Abdomen | CT slice
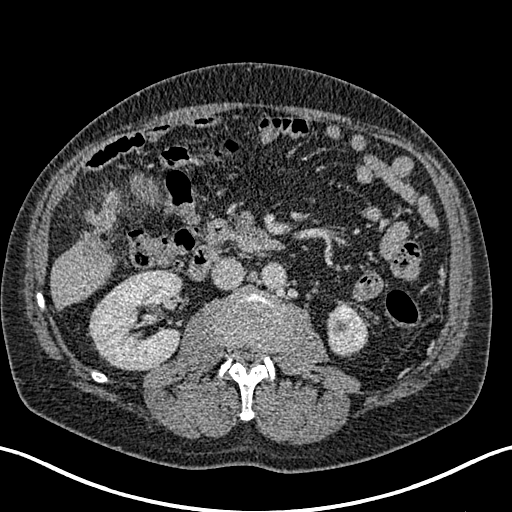

{"hepatic_lesion": ["(left=81, top=221, right=110, bottom=261)", "(left=84, top=211, right=94, bottom=221)"], "kidney": ["(left=90, top=271, right=180, bottom=369)", "(left=329, top=305, right=366, bottom=354)"], "liver": ["(left=49, top=192, right=119, bottom=309)"]}